FLAIR MR.
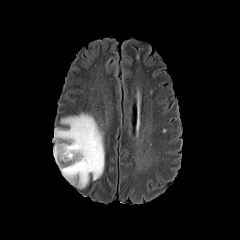
T1-weighted MRI.
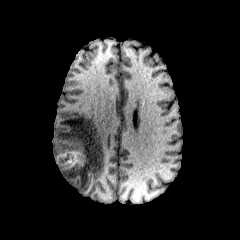
Post-contrast T1-weighted MRI.
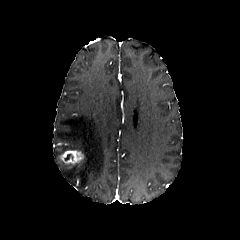
T2-weighted MR.
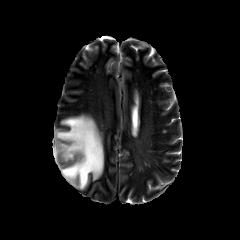
240x240 px | Head
<segmentation>
  <edema>x1=52, y1=113, x2=104, y2=190</edema>
  <enhancing_tumor>x1=59, y1=150, x2=83, y2=167</enhancing_tumor>
  <non-enhancing_tumor_core>x1=54, y1=150, x2=68, y2=171</non-enhancing_tumor_core>
</segmentation>